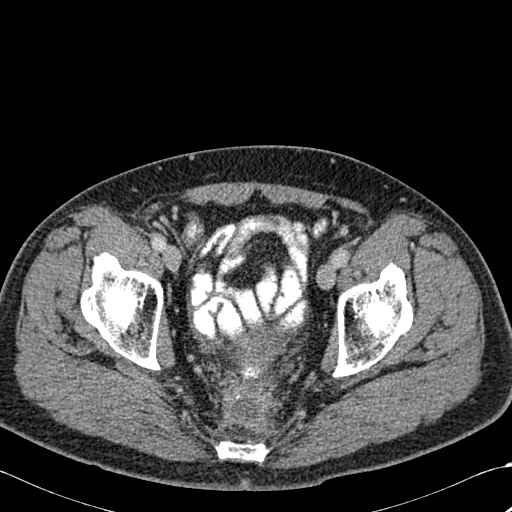 Image size 512x512, Computed tomography
Bone at <box>81,253,162,369</box>, <box>216,441,267,461</box>, <box>333,263,412,376</box>.